FLAIR MR.
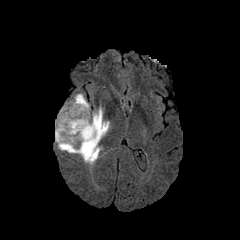
T1-weighted MR image.
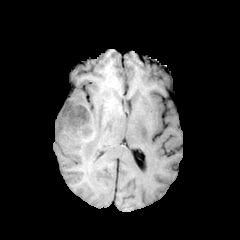
Post-contrast T1-weighted MRI.
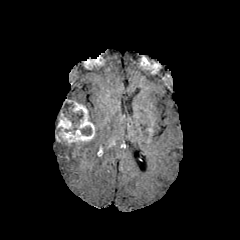
T2-weighted MRI.
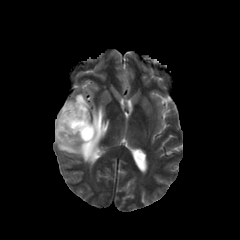
240x240 px
Edema — left=55, top=93, right=110, bottom=166.
Non-enhancing tumor core — left=64, top=111, right=82, bottom=133; left=62, top=102, right=73, bottom=114; left=80, top=126, right=93, bottom=136.
Enhancing tumor — left=55, top=102, right=94, bottom=143.